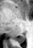

Hippocampus | MRI slice | 33x48 px

2 posterior hippocampus regions appear at left=13, top=35, right=25, bottom=42; left=22, top=33, right=25, bottom=33.